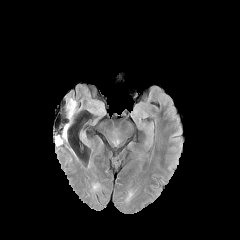
FLAIR magnetic resonance.
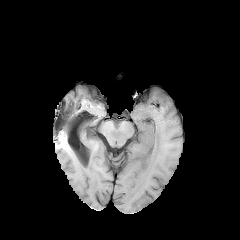
T1-weighted magnetic resonance.
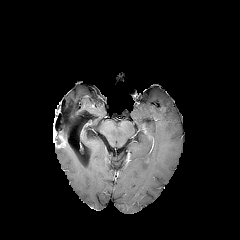
Post-contrast T1-weighted MR image.
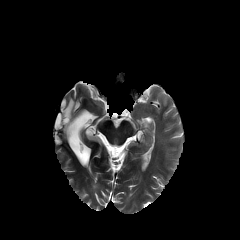
T2-weighted MRI.
240x240
Segmented structures:
* edema: (x1=63, y1=98, x2=78, y2=138)